CT, Slice index 86, 512x512, Field of view 408x408 mm

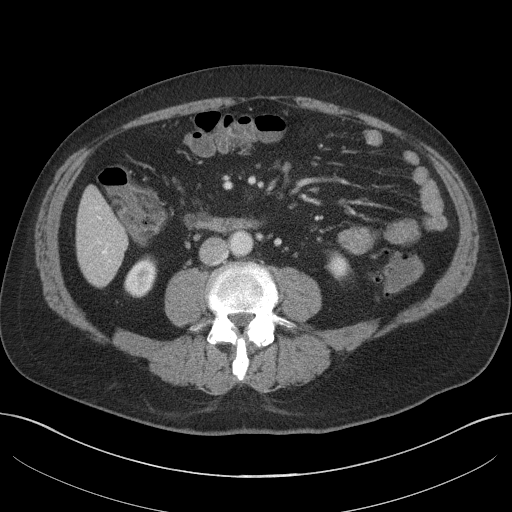 Liver at <bbox>76, 187, 127, 285</bbox>.
Kidney at <bbox>126, 261, 154, 294</bbox>, <bbox>333, 258, 345, 273</bbox>.